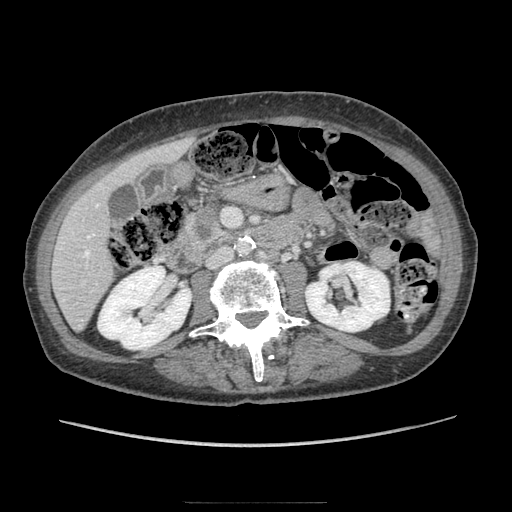
CT slice, Image size 512x512
pancreas: bbox=[179, 202, 232, 259] | pancreatic tumor: bbox=[193, 212, 216, 239]